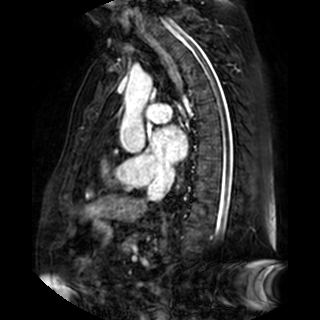 Heart, MRI slice
The left atrium is bounded by <box>151,127,186,162</box>.